512x512 | CT scan slice | Slice index 610 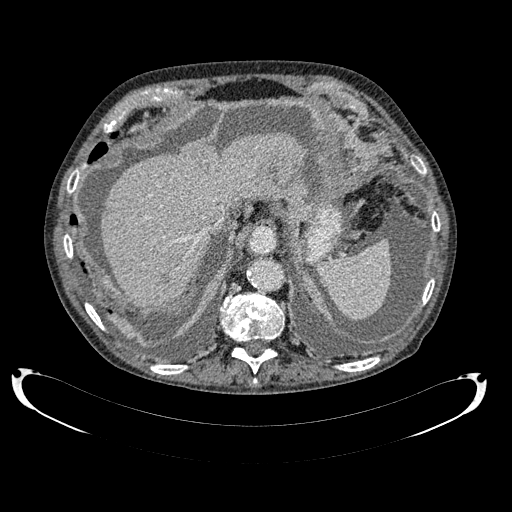
liver:
  - [99,133,305,306]